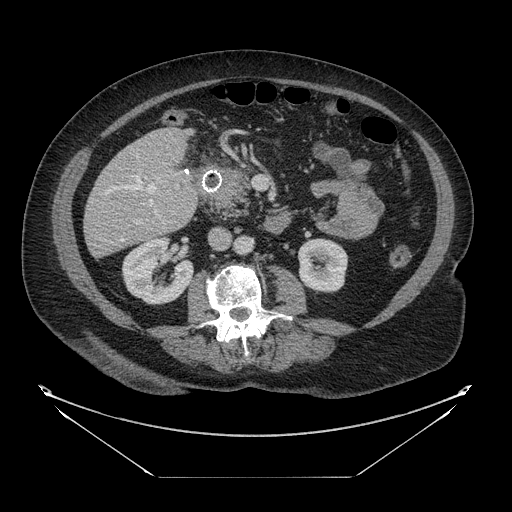

CT, Abdomen
Pancreatic tumor at bbox=[221, 172, 233, 199].
Pancreas at bbox=[218, 170, 249, 217].